Liver, CT scan slice, Field of view 382x382 mm

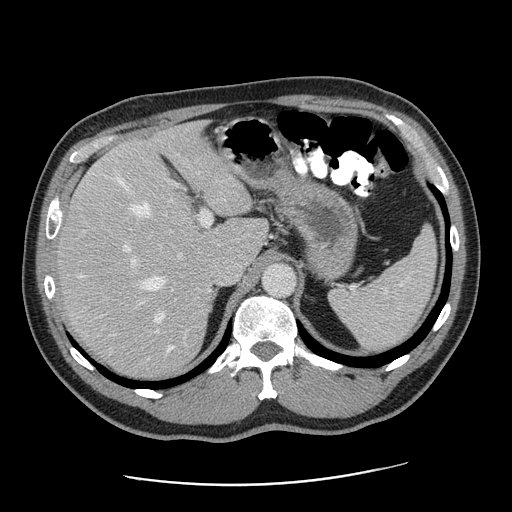 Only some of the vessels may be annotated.
Annotated regions:
• hepatic vessel: bbox=[155, 313, 163, 322]; bbox=[185, 330, 186, 334]; bbox=[217, 244, 224, 248]; bbox=[157, 329, 159, 331]; bbox=[125, 246, 130, 250]; bbox=[202, 244, 246, 283]; bbox=[132, 256, 135, 264]; bbox=[131, 202, 148, 215]; bbox=[178, 253, 181, 256]; bbox=[116, 174, 123, 183]; bbox=[198, 211, 211, 227]; bbox=[168, 180, 173, 183]; bbox=[138, 276, 166, 289]; bbox=[168, 345, 174, 351]; bbox=[81, 275, 84, 276]
• liver tumor: bbox=[170, 183, 187, 197]